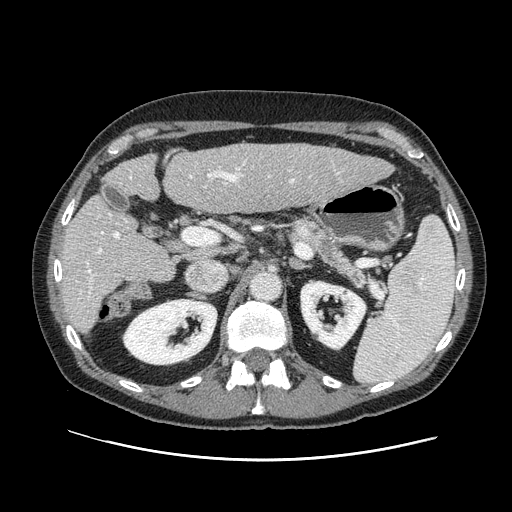 512x512 px | CT scan slice

Pancreatic tumor: bounding box x1=321, y1=238, x2=332, y2=257.